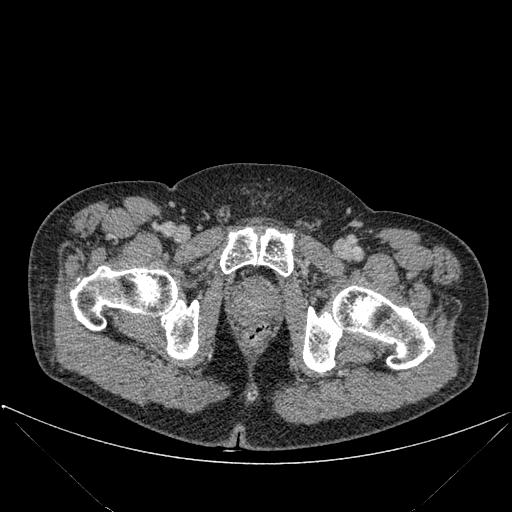
512x512. CT slice.

Bone = 303:286:434:372, 70:266:199:359, 220:227:293:276.